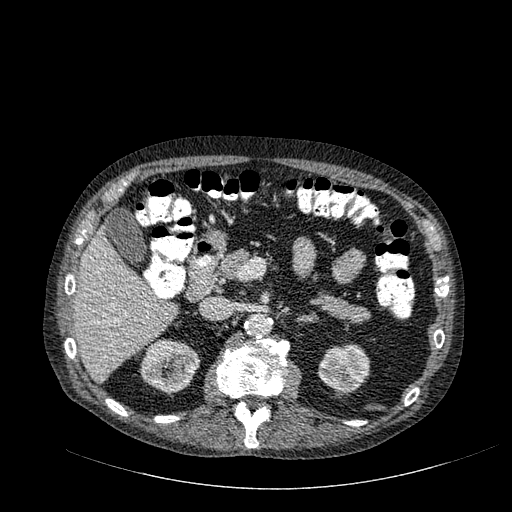
Abdomen. Computed tomography. Image size 512x512.

<segmentation>
  <liver>x1=74, y1=225, x2=176, y2=381</liver>
  <kidney>x1=140, y1=339, x2=199, y2=394; x1=317, y1=344, x2=369, y2=394</kidney>
</segmentation>